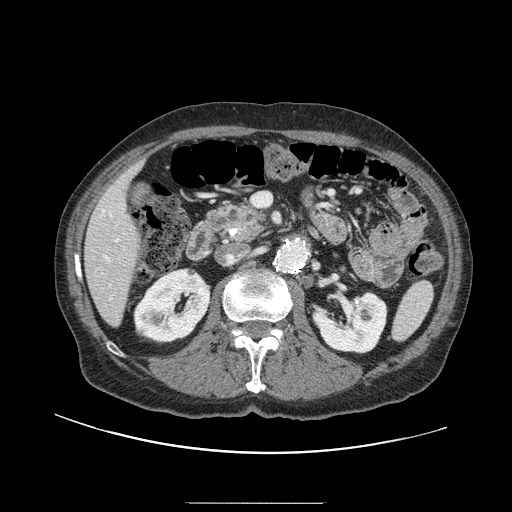 CT slice; Abdomen; 512x512

pancreas:
  - 207, 200, 270, 242